Magnetic resonance, Image width 33 mm, Medial temporal lobe
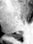
The posterior hippocampus is bounded by region(9, 32, 21, 39).